CT image
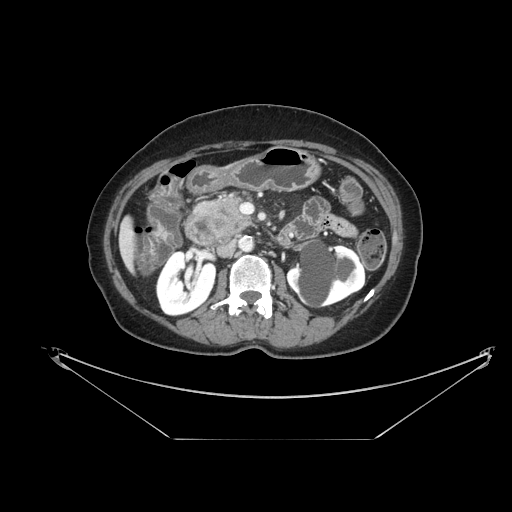 Annotated regions:
- pancreas: (left=195, top=196, right=249, bottom=239)
- pancreatic tumor: (left=213, top=219, right=223, bottom=230)